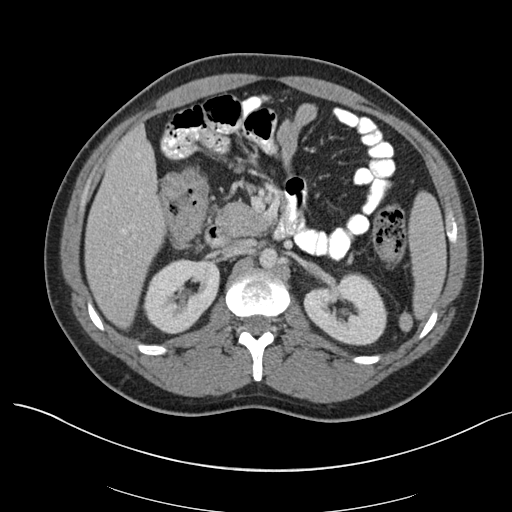

Computed tomography.

Colon tumor: bounding box box(160, 166, 207, 244).